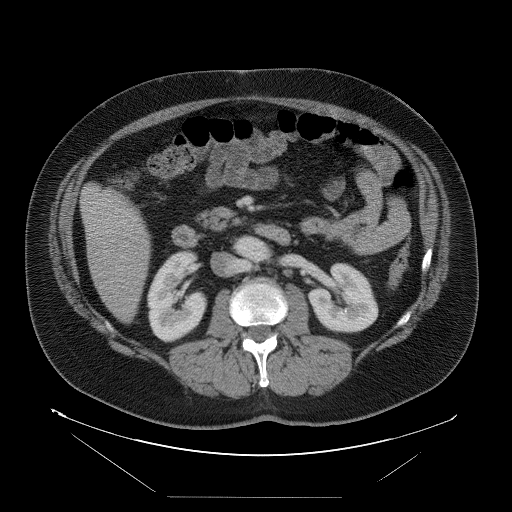

Image size 512x512, CT
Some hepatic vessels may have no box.
The hepatic vessel is bounded by bbox=[122, 255, 123, 257].